Abdomen, CT image 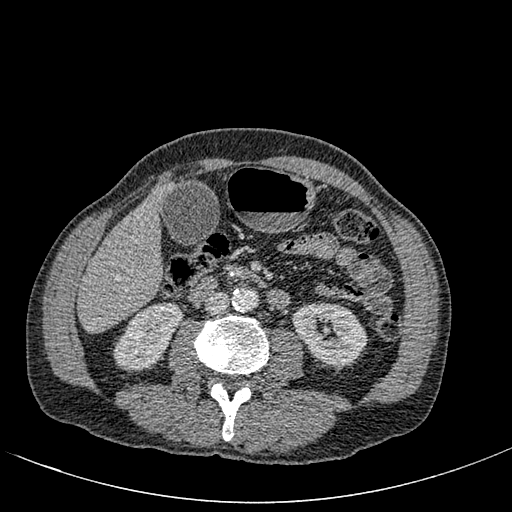 2 kidney regions are located at region(293, 302, 366, 367); region(114, 303, 182, 369). The liver is bounded by region(78, 192, 161, 331).